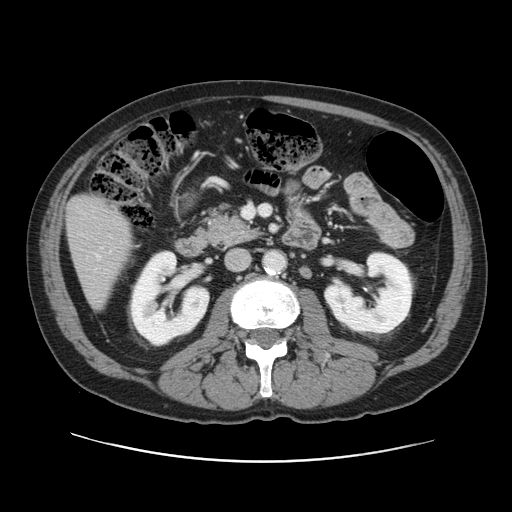
CT slice
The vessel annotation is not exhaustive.
Segmented structures:
• hepatic vessel: 96, 255, 99, 257